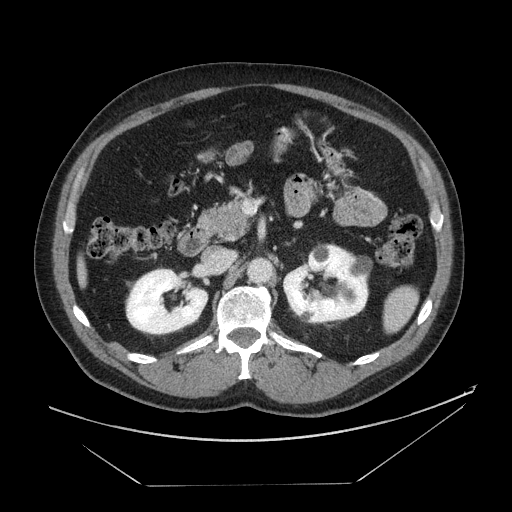

CT image

The pancreas lies within (x1=197, y1=200, x2=247, y2=237).